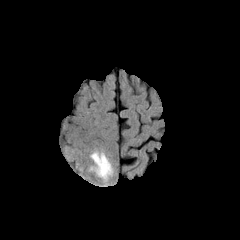
FLAIR MR.
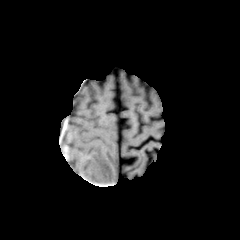
T1-weighted MRI.
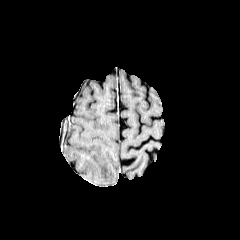
Same slice, post-contrast T1-weighted magnetic resonance.
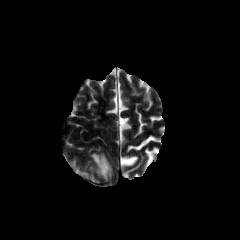
T2-weighted MR image of the same slice.
Edema at (left=91, top=151, right=111, bottom=177).